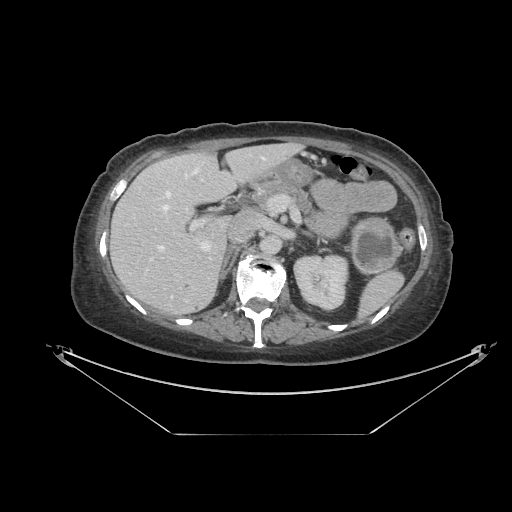

CT.

The pancreatic tumor is located at 351, 217, 399, 273. The pancreas appears at 254, 181, 311, 211.